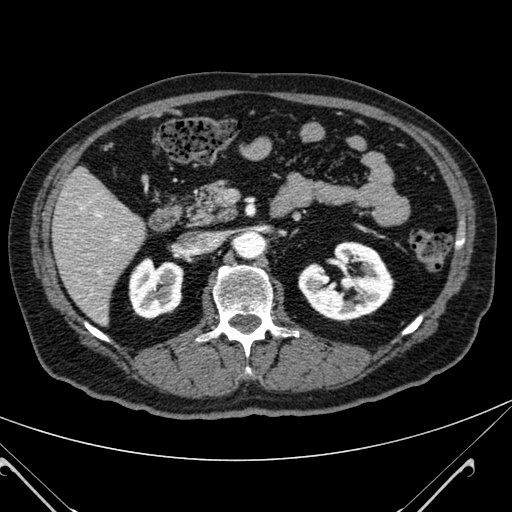
CT image. Abdomen.

{
  "liver": [
    "[51,174,142,322]"
  ],
  "kidney": [
    "[299,243,392,319]",
    "[130,260,181,317]"
  ]
}